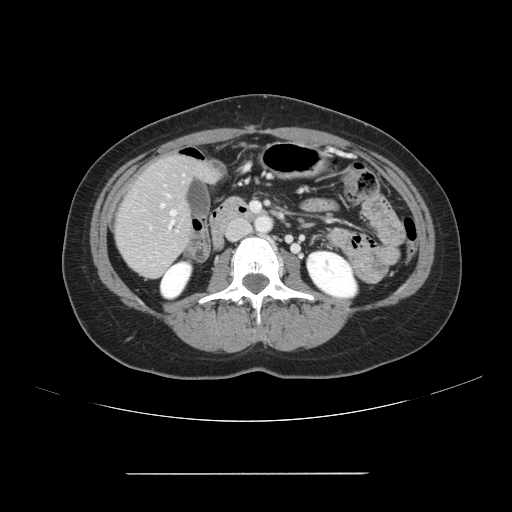
512x512 px. Liver. CT. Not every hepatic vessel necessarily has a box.
Hepatic vessel at (left=171, top=210, right=175, bottom=216), (left=170, top=220, right=173, bottom=226), (left=161, top=204, right=163, bottom=206).